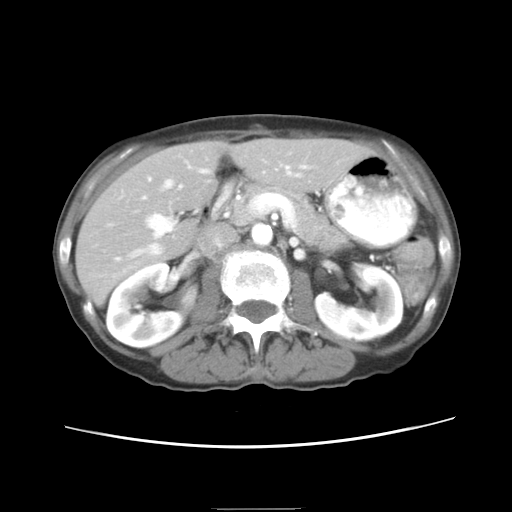
CT scan slice.

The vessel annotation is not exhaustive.
• hepatic vessel: l=142, t=196, r=145, b=198; l=150, t=244, r=159, b=253; l=300, t=165, r=304, b=167; l=165, t=180, r=171, b=187; l=295, t=173, r=299, b=176; l=132, t=251, r=138, b=255; l=179, t=184, r=181, b=187; l=285, t=165, r=289, b=174